Brain | Field of view 240 mm wide, 1.00 mm slice spacing
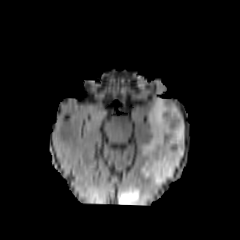
FLAIR MRI.
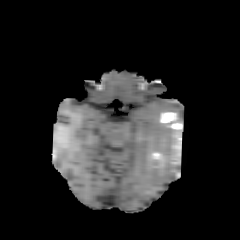
T1-weighted MR image.
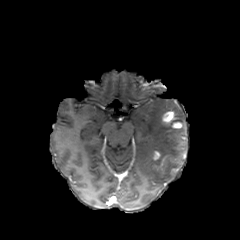
Post-contrast T1-weighted MRI of the same slice.
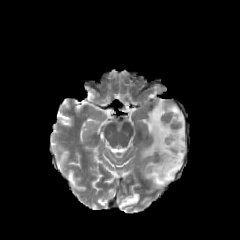
T2-weighted MR image.
<segmentation>
  <enhancing_tumor>bbox(172, 121, 182, 128); bbox(163, 111, 175, 123)</enhancing_tumor>
  <non-enhancing_tumor_core>bbox(170, 128, 185, 148); bbox(171, 153, 182, 163); bbox(162, 116, 182, 127)</non-enhancing_tumor_core>
  <edema>bbox(120, 194, 139, 204); bbox(141, 97, 186, 185)</edema>
</segmentation>